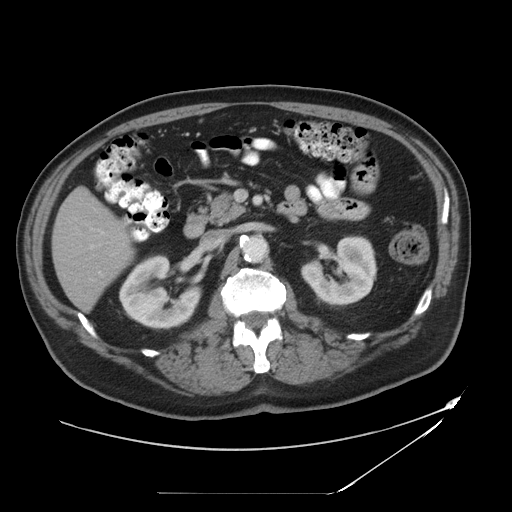
512x512 | Abdomen | CT image

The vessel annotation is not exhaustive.
6 hepatic vessel regions appear at 89:227:105:234, 113:222:116:224, 97:267:102:276, 89:244:94:249, 115:234:125:253, 89:278:95:281.